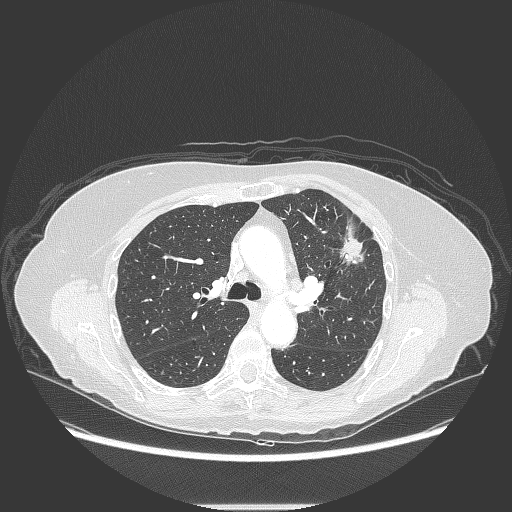
CT

lung_tumor:
  - box(335, 215, 367, 270)